CT 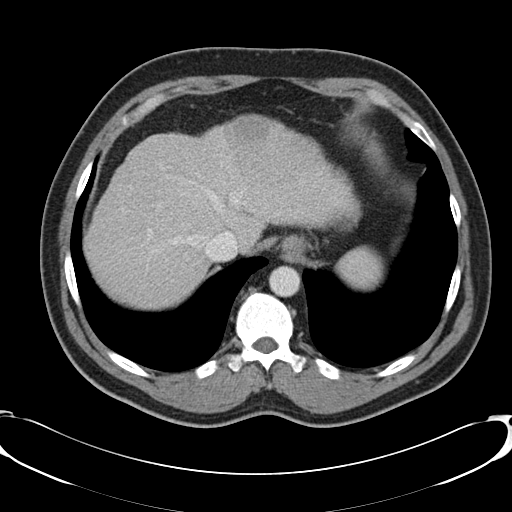
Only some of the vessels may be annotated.
Hepatic vessel = <bbox>202, 186, 203, 188</bbox>, <bbox>244, 187, 246, 188</bbox>, <bbox>205, 190, 222, 212</bbox>, <bbox>219, 162, 221, 165</bbox>, <bbox>180, 179, 194, 183</bbox>, <bbox>230, 192, 241, 202</bbox>, <bbox>157, 203, 161, 209</bbox>, <bbox>159, 164, 163, 169</bbox>, <bbox>168, 232, 236, 259</bbox>, <bbox>147, 229, 151, 239</bbox>.